CT. Slice index 39. 512x512.

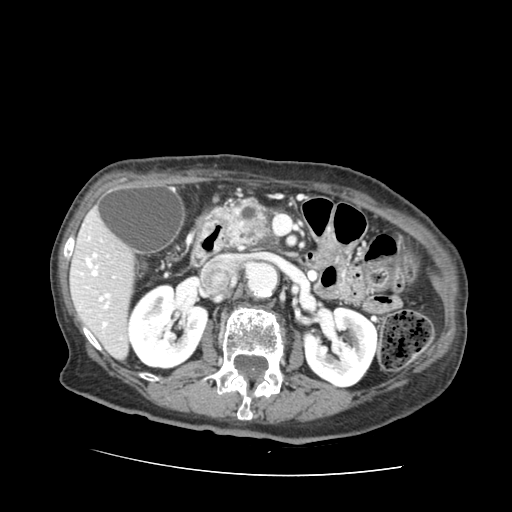

Pancreatic tumor: box(225, 217, 268, 241).
Pancreas: box(212, 196, 278, 251).